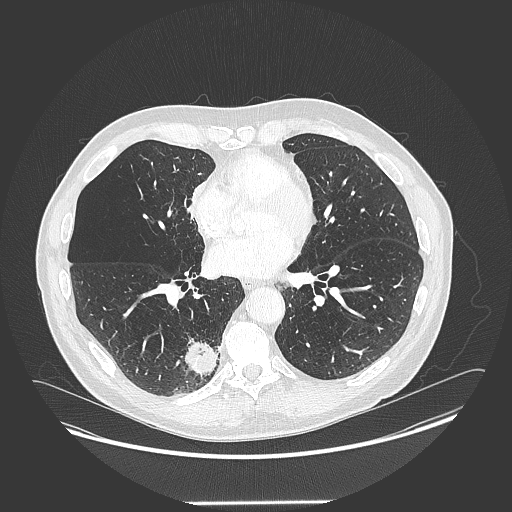
CT slice, Chest
The lung tumor is located at bbox(185, 342, 220, 374).